Image size 240x240
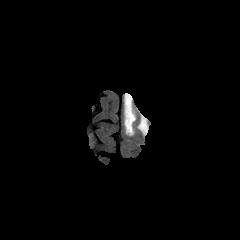
FLAIR MR image.
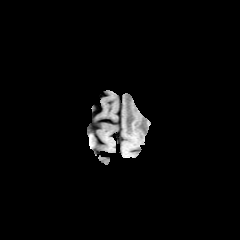
T1-weighted magnetic resonance.
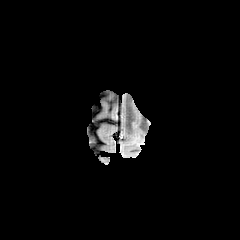
Post-contrast T1-weighted MR image of the same slice.
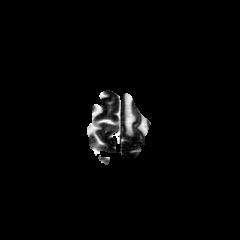
Same slice, T2-weighted MRI.
Edema — x1=123 y1=93 x2=149 y2=137.